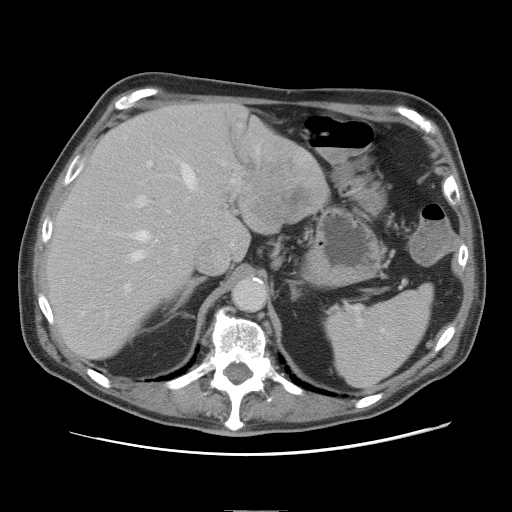
Computed tomography. Abdomen.
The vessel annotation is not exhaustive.
hepatic_vessel:
  - (126, 284, 130, 290)
  - (231, 180, 234, 182)
  - (148, 162, 151, 165)
  - (133, 231, 149, 241)
  - (181, 163, 196, 188)
  - (132, 252, 143, 260)
  - (175, 248, 177, 251)
  - (137, 196, 146, 206)
liver_tumor:
  - (248, 186, 311, 226)